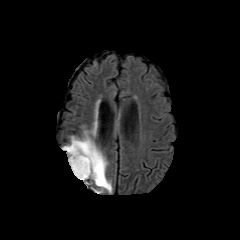
FLAIR magnetic resonance.
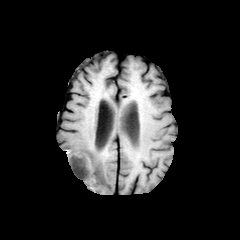
T1-weighted MR image.
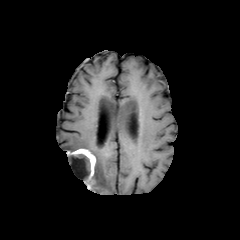
Post-contrast T1-weighted magnetic resonance.
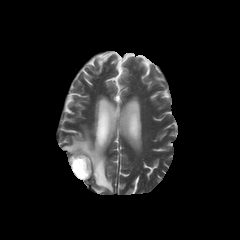
T2-weighted MR.
Head | 240x240
<segmentation>
  <enhancing_tumor>x1=68, y1=148, x2=95, y2=177</enhancing_tumor>
  <non-enhancing_tumor_core>x1=69, y1=154, x2=93, y2=181</non-enhancing_tumor_core>
  <edema>x1=63, y1=132, x2=113, y2=192</edema>
</segmentation>